Computed tomography
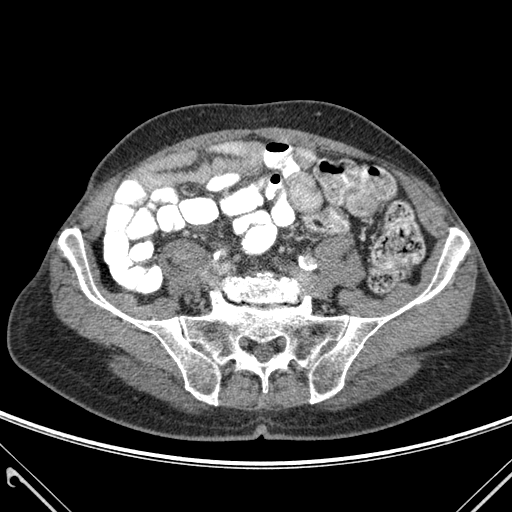

Bone at x1=58, y1=228, x2=469, y2=405.